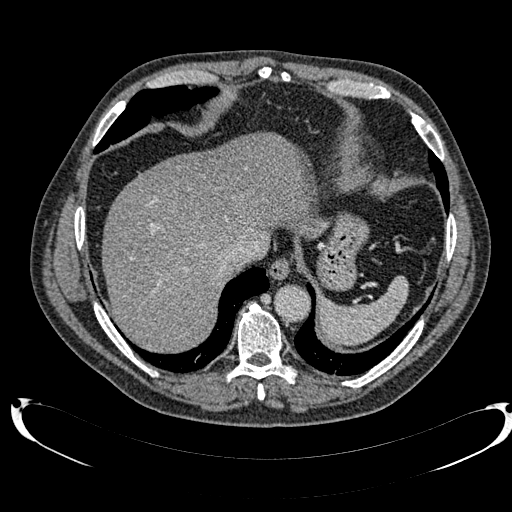 CT scan slice; 512x512
Findings:
* liver: 102, 133, 322, 352
* liver lesion: 156, 146, 242, 218